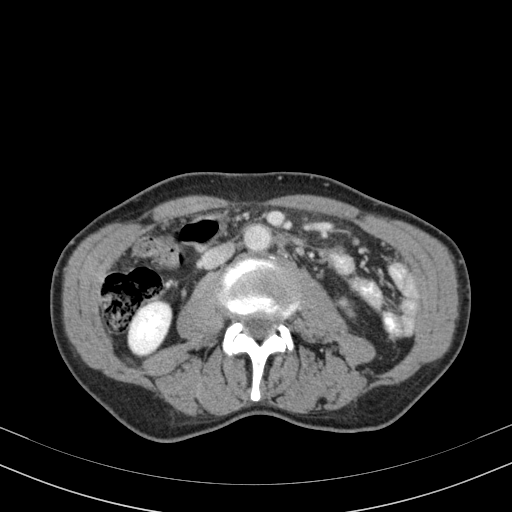 CT image | Abdomen
{"kidney": ["l=129, t=302, r=170, b=353"]}